FLAIR MRI.
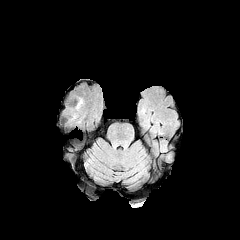
T1-weighted MR.
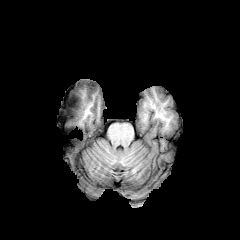
Post-contrast T1-weighted MR image.
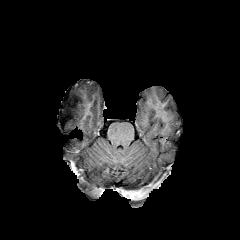
T2-weighted MR image.
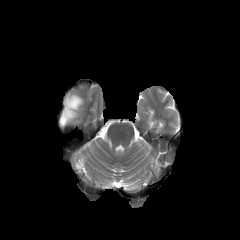
240x240; Brain
* non-enhancing tumor core: {"x1": 64, "y1": 105, "x2": 79, "y2": 119}
* edema: {"x1": 70, "y1": 97, "x2": 83, "y2": 121}